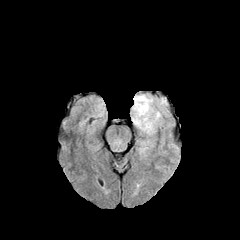
FLAIR MR.
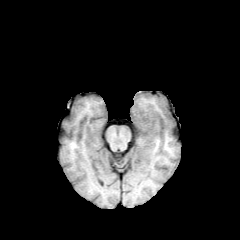
Same slice, T1-weighted MRI.
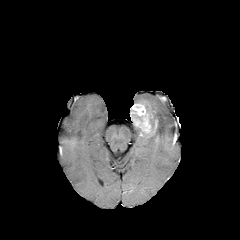
Post-contrast T1-weighted MR of the same slice.
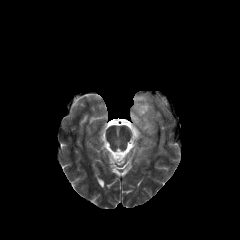
Same slice, T2-weighted MR.
240x240
Edema at region(136, 130, 156, 158); region(133, 93, 170, 128).
Enhancing tumor at region(130, 104, 150, 132).
Non-enhancing tumor core at region(136, 100, 157, 134); region(132, 114, 142, 122).